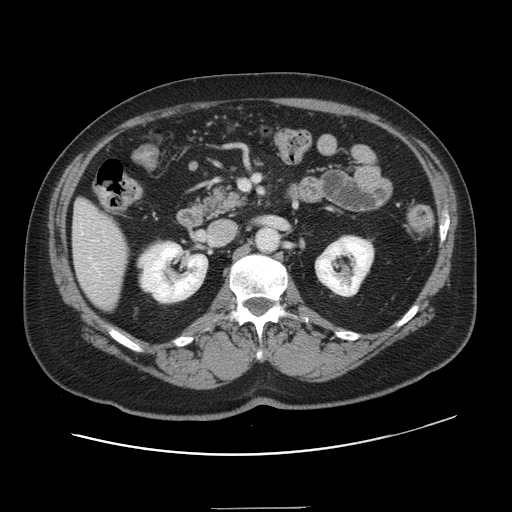
Abdomen, CT slice
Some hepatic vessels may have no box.
4 hepatic vessel regions appear at (97, 269, 98, 271), (89, 257, 91, 259), (81, 232, 83, 234), (93, 263, 96, 268).